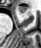

MRI
Annotated regions:
* anterior hippocampus: 18:6:27:13